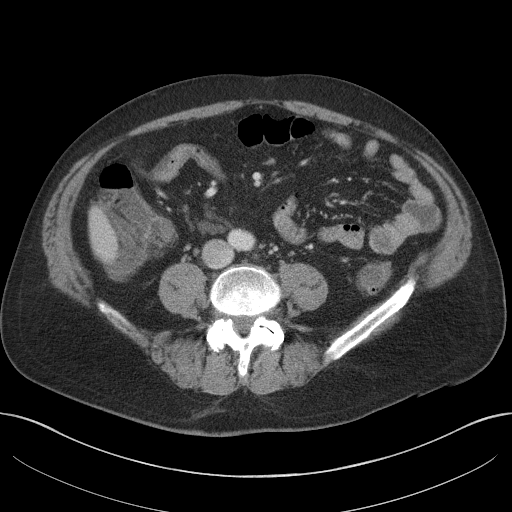
CT slice
The liver is located at <box>88,207,118,262</box>.